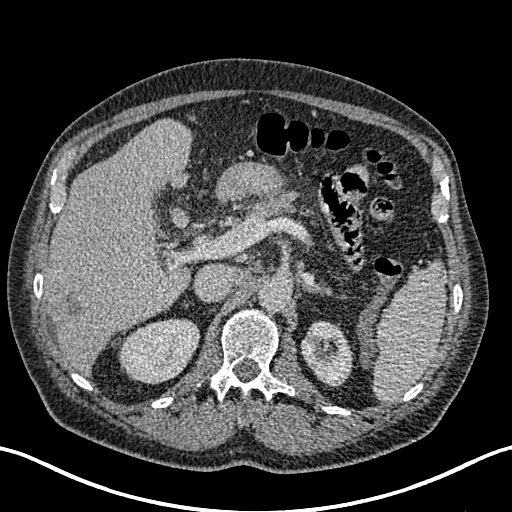

512x512 px | Liver | CT slice

liver:
  - x1=45, y1=119, x2=192, y2=374
kidney:
  - x1=302, y1=322, x2=351, y2=385
  - x1=121, y1=320, x2=198, y2=382
focal_liver_lesion:
  - x1=150, y1=185, x2=160, y2=202
  - x1=55, y1=290, x2=93, y2=327